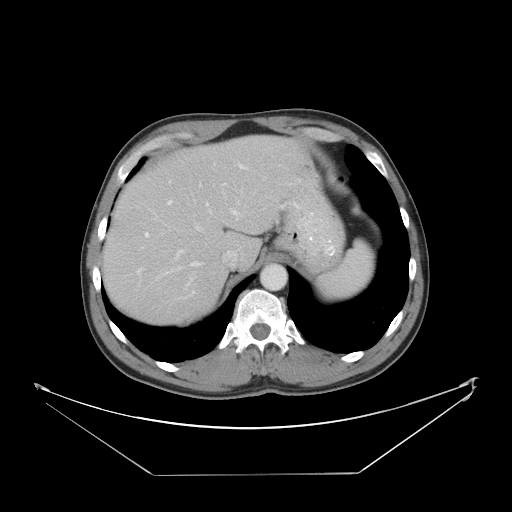
CT scan slice
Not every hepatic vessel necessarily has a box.
15 hepatic vessel regions are located at l=238, t=164, r=246, b=168; l=195, t=226, r=201, b=230; l=230, t=209, r=238, b=214; l=205, t=203, r=207, b=204; l=223, t=183, r=225, b=185; l=137, t=268, r=143, b=274; l=199, t=184, r=201, b=186; l=209, t=210, r=211, b=213; l=189, t=291, r=194, b=295; l=145, t=233, r=148, b=236; l=191, t=261, r=198, b=265; l=168, t=200, r=171, b=204; l=183, t=297, r=186, b=297; l=175, t=250, r=183, b=259; l=169, t=181, r=170, b=182.